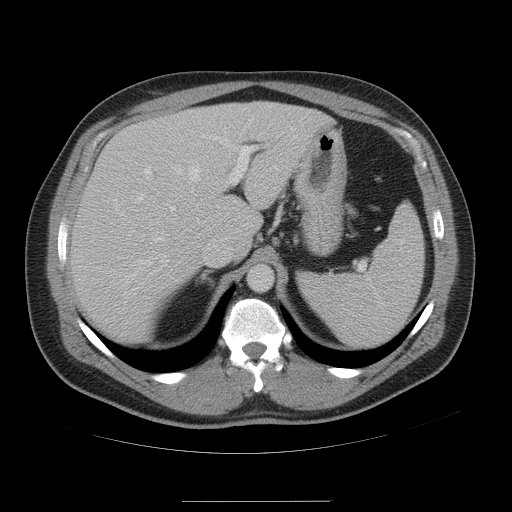 CT image
Spleen at 298, 204, 424, 347.